FLAIR magnetic resonance.
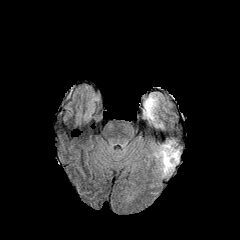
T1-weighted MR image.
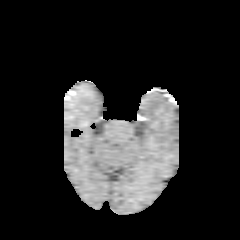
Post-contrast T1-weighted MR image.
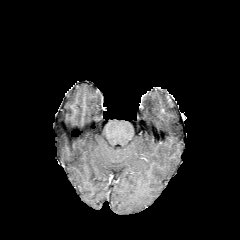
T2-weighted magnetic resonance.
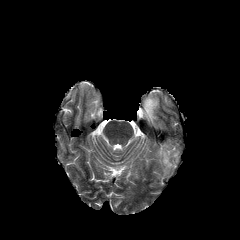
Head
edema:
  - <bbox>141, 92, 164, 127</bbox>
  - <bbox>152, 140, 182, 177</bbox>